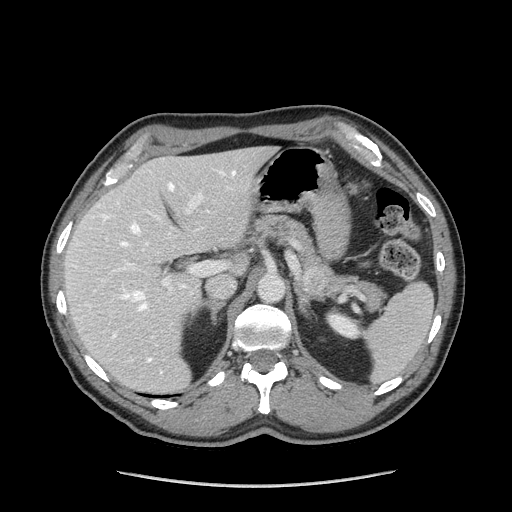
CT
The pancreas lies within bbox=[252, 214, 385, 309]. The pancreatic tumor appears at bbox=[304, 269, 325, 290].